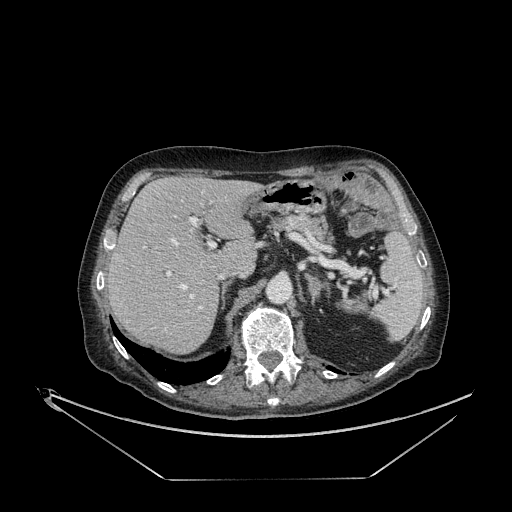

CT scan slice

The liver lies within box(109, 176, 262, 352).